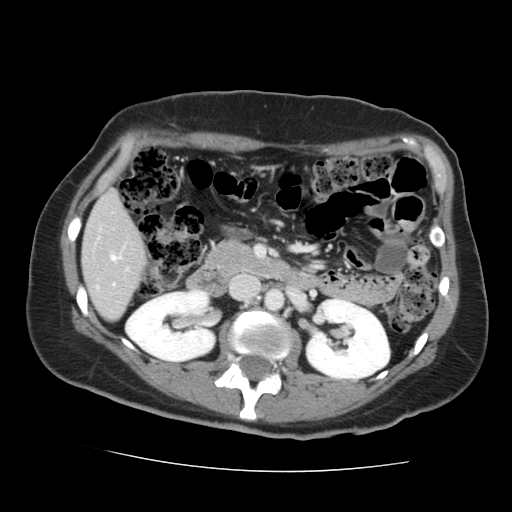 Liver. CT image.
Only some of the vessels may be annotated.
The hepatic vessel is bounded by [111, 256, 119, 260].